512x512; CT 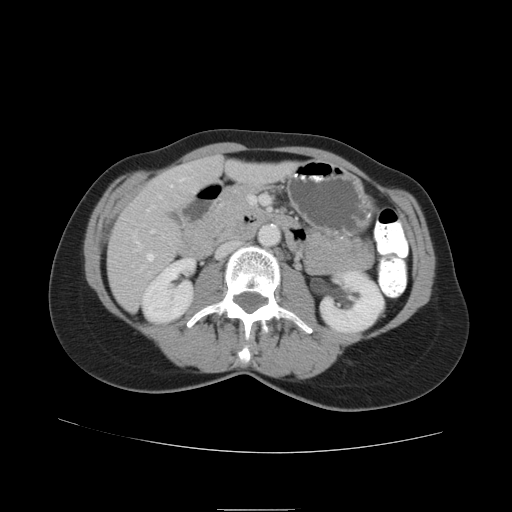

<segmentation>
  <pancreas>185,187,258,251; 303,232,376,276</pancreas>
</segmentation>